Image size 240x240 | Slice 105/155
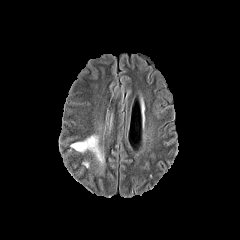
FLAIR magnetic resonance.
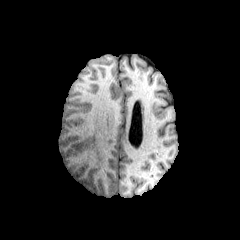
T1-weighted MR image.
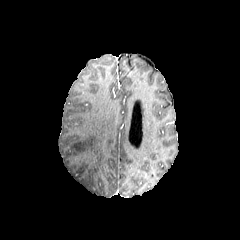
Post-contrast T1-weighted magnetic resonance of the same slice.
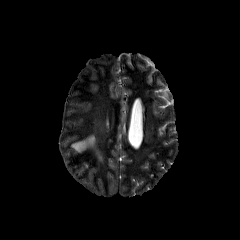
T2-weighted MR image.
The edema lies within {"x1": 70, "y1": 134, "x2": 104, "y2": 171}.